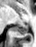

MRI, Hippocampus

Posterior hippocampus: bounding box left=14, top=25, right=28, bottom=34.